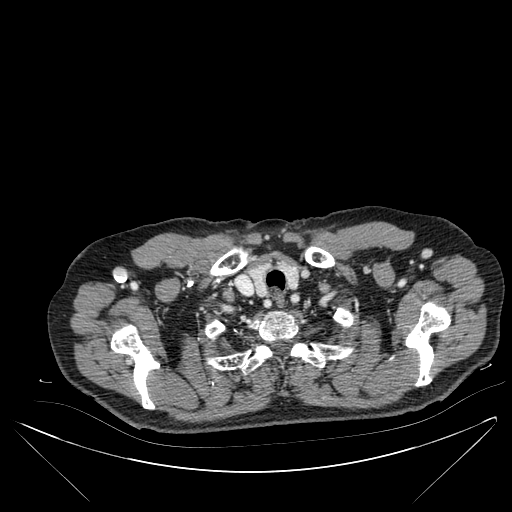 CT scan slice.
Bone at 207 312 352 372, 205 319 224 338, 111 326 159 409, 305 246 334 267, 333 306 353 327, 210 248 248 275, 405 303 450 386.